CT scan slice | Liver

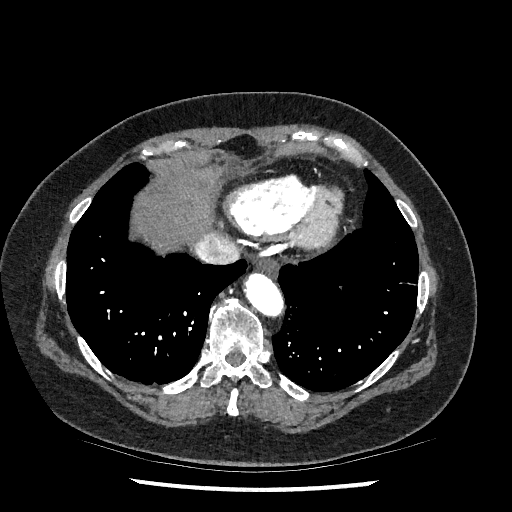

The liver appears at rect(135, 169, 217, 243).